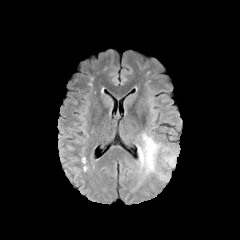
FLAIR magnetic resonance.
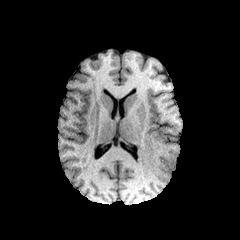
T1-weighted MRI.
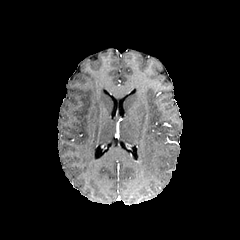
Same slice, post-contrast T1-weighted MRI.
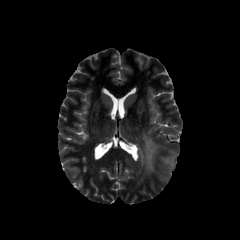
T2-weighted magnetic resonance.
<segmentation>
  <edema>{"x1": 167, "y1": 156, "x2": 175, "y2": 166}, {"x1": 160, "y1": 174, "x2": 170, "y2": 182}, {"x1": 136, "y1": 133, "x2": 158, "y2": 175}</edema>
</segmentation>